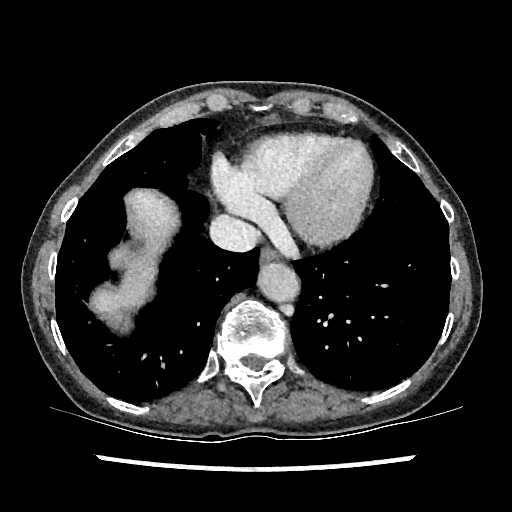
Computed tomography

Liver: [x1=94, y1=189, x2=174, y2=311].